240x240, Head
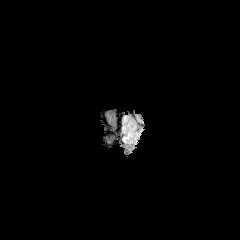
FLAIR MR.
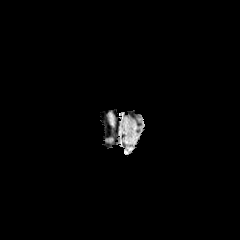
T1-weighted MR of the same slice.
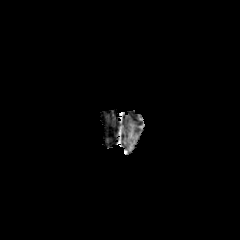
Post-contrast T1-weighted MR image.
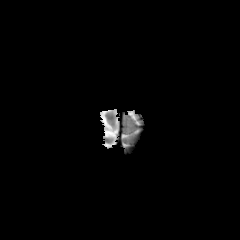
T2-weighted magnetic resonance of the same slice.
Enhancing tumor: x1=128 y1=124 x2=137 y2=139.
Edema: x1=122 y1=115 x2=137 y2=133.